Slice 35 of 65; CT image; Image width 381 mm 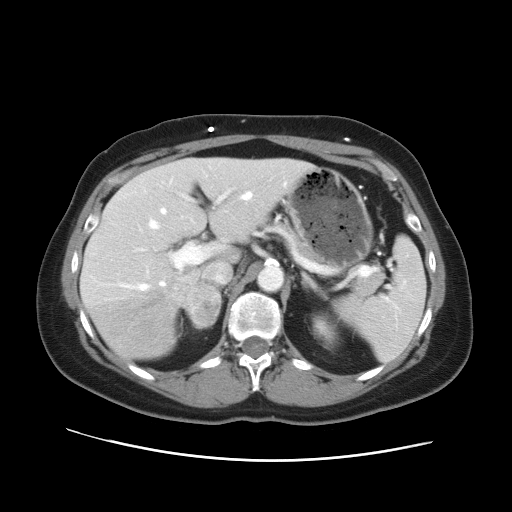

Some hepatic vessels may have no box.
The liver tumor is at (184, 281, 217, 324). 7 hepatic vessel regions are located at (160, 208, 166, 214), (161, 283, 164, 285), (148, 218, 158, 229), (170, 243, 217, 269), (137, 248, 145, 250), (248, 193, 253, 196), (170, 178, 172, 182).